Slice 3 of 42 | Computed tomography | Abdomen 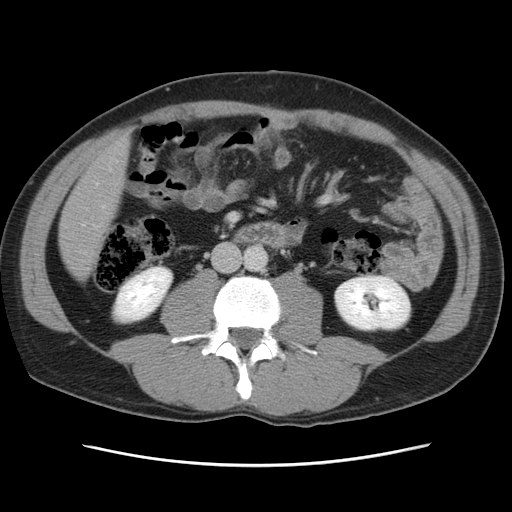 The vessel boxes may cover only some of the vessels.
hepatic_vessel:
  - (x1=102, y1=206, x2=104, y2=207)
  - (x1=95, y1=226, x2=98, y2=228)